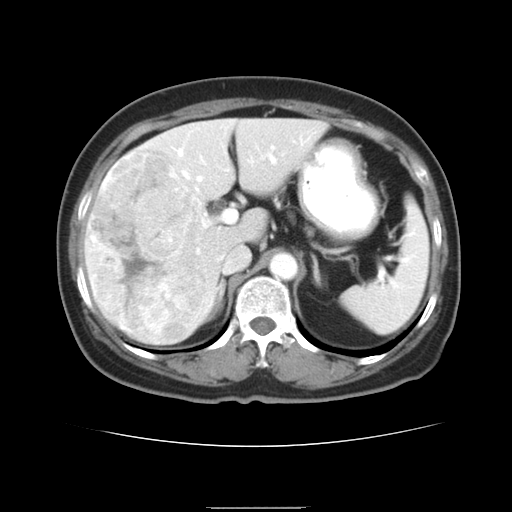 Computed tomography; Liver
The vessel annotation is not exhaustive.
10 hepatic vessel regions appear at [270, 146, 273, 149], [183, 172, 187, 177], [178, 149, 181, 155], [248, 160, 251, 162], [200, 158, 202, 161], [197, 176, 201, 180], [300, 139, 302, 143], [196, 188, 197, 190], [222, 209, 236, 223], [267, 153, 274, 162]. The liver tumor is bounded by [86, 149, 216, 344].